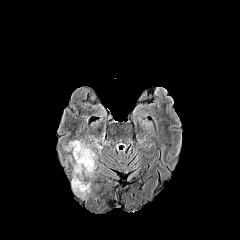
FLAIR magnetic resonance.
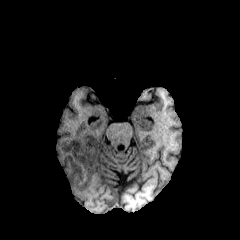
Same slice, T1-weighted MR.
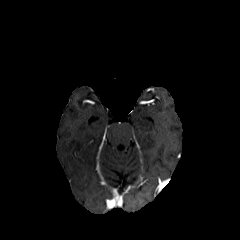
Same slice, post-contrast T1-weighted magnetic resonance.
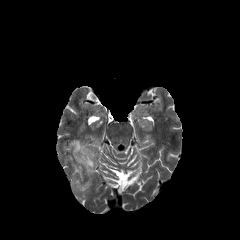
Same slice, T2-weighted MR image.
* edema: [63, 139, 96, 192]